CT image
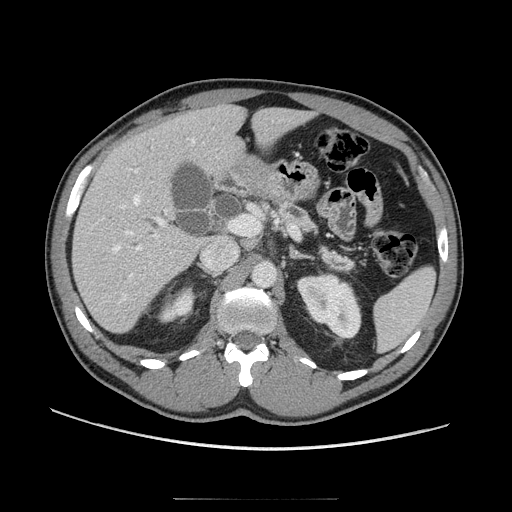

<segmentation>
  <pancreas>[271,201,315,233], [318,246,357,273]</pancreas>
</segmentation>